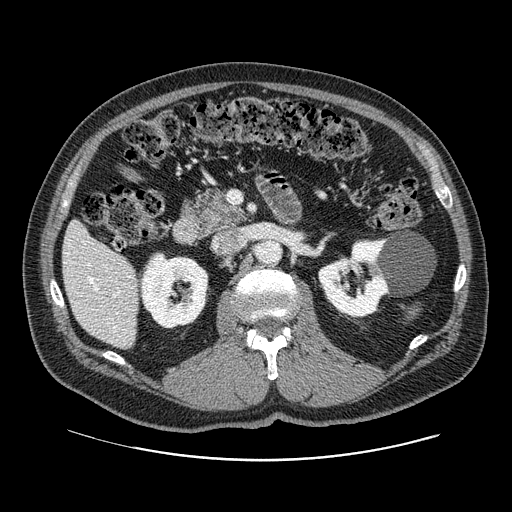
CT image, 512x512
{"pancreas": ["(left=181, top=188, right=247, bottom=235)"]}